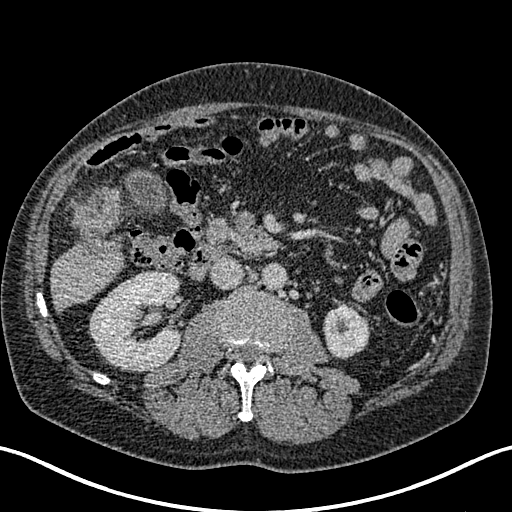 CT

hepatic lesion: left=75, top=198, right=113, bottom=259 | kidney: left=90, top=272, right=179, bottom=370; left=325, top=306, right=367, bottom=357 | liver: left=49, top=200, right=119, bottom=311; left=87, top=188, right=122, bottom=229